Slice index 431 | CT image
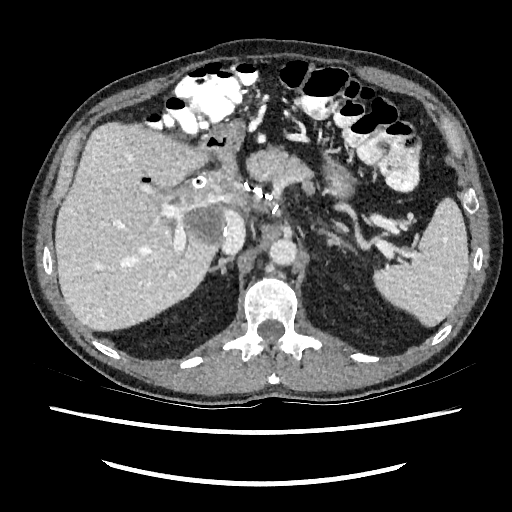
2 liver regions appear at 186, 150, 251, 216; 55, 124, 217, 329. 2 liver lesion regions appear at 176, 164, 236, 204; 190, 204, 222, 243.